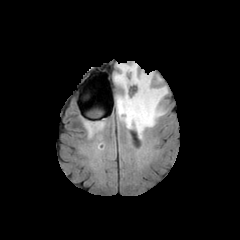
FLAIR magnetic resonance.
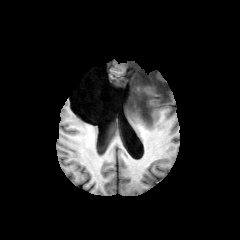
Same slice, T1-weighted MR image.
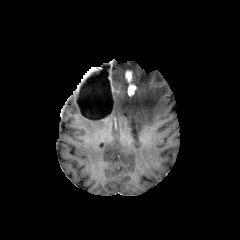
Same slice, post-contrast T1-weighted MR image.
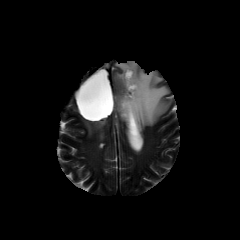
T2-weighted MR image.
240x240 px. Head.
Enhancing tumor: <bbox>125, 70, 135, 95</bbox>.
Edema: <bbox>113, 62, 167, 140</bbox>.
Non-enhancing tumor core: <bbox>122, 71, 138, 98</bbox>.